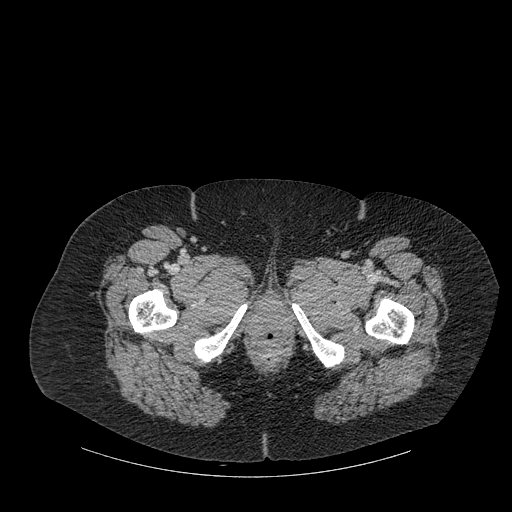

CT scan slice, 512x512

4 bone regions are located at {"x1": 366, "y1": 299, "x2": 414, "y2": 343}, {"x1": 129, "y1": 289, "x2": 176, "y2": 332}, {"x1": 292, "y1": 303, "x2": 344, "y2": 366}, {"x1": 194, "y1": 304, "x2": 247, "y2": 361}.